CT 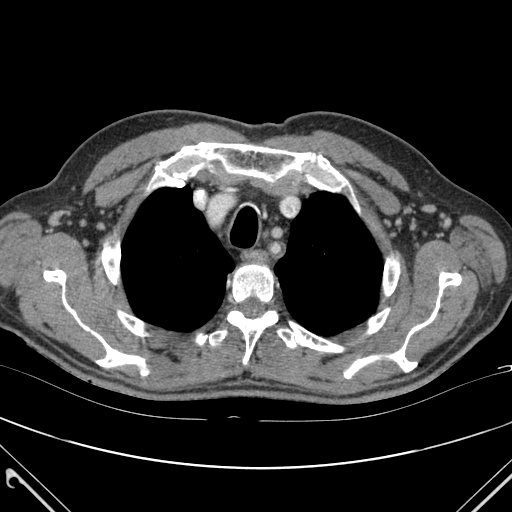

Bone: bounding box 102, 243, 120, 284; 277, 322, 343, 352; 196, 334, 207, 344; 209, 331, 226, 345; 233, 265, 273, 301; 383, 258, 399, 295; 152, 142, 347, 191; 344, 357, 376, 378; 118, 311, 146, 335; 44, 270, 148, 375; 389, 272, 461, 371; 227, 311, 277, 363; 367, 308, 389, 333.
Lung: bounding box 274, 191, 382, 335; 121, 187, 234, 331.